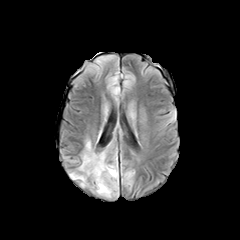
FLAIR magnetic resonance.
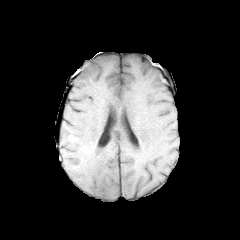
T1-weighted MRI of the same slice.
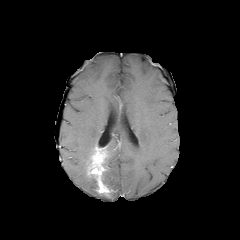
Post-contrast T1-weighted MR image.
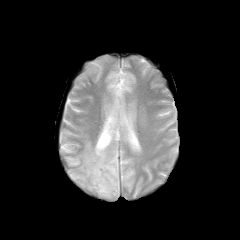
T2-weighted MRI.
Brain
Enhancing tumor: bounding box [x1=87, y1=151, x2=111, y2=196].
Non-enhancing tumor core: bounding box [x1=94, y1=148, x2=108, y2=176].
Edema: bounding box [x1=70, y1=140, x2=101, y2=191], [x1=104, y1=148, x2=118, y2=196].